Computed tomography, Image size 512x512, Liver
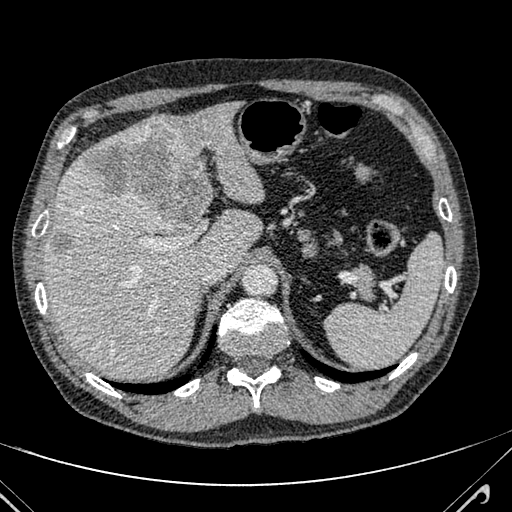
2 liver lesion regions are located at (x1=51, y1=237, x2=70, y2=251), (x1=88, y1=130, x2=211, y2=226). The liver lies within (x1=46, y1=103, x2=262, y2=377).